FLAIR magnetic resonance.
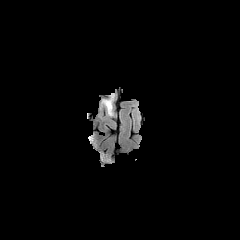
T1-weighted MRI.
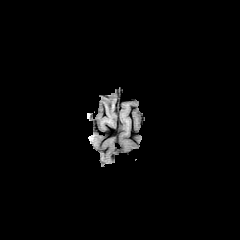
Post-contrast T1-weighted MR image.
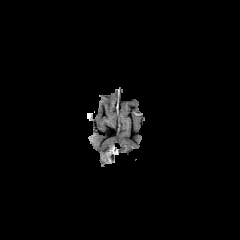
T2-weighted MRI.
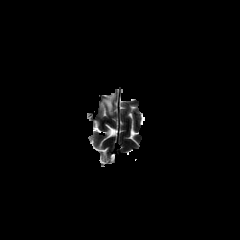
Head
The edema is bounded by rect(102, 104, 113, 117). The non-enhancing tumor core is at rect(104, 98, 113, 113).